512x512 px. CT scan slice. Liver. 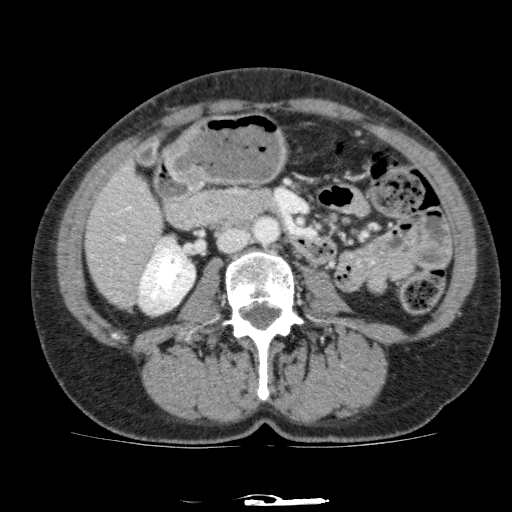

- kidney: [139, 238, 194, 312]
- liver: [85, 157, 163, 309]